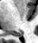

Magnetic resonance

{
  "posterior_hippocampus": [
    "(left=14, top=33, right=21, bottom=36)"
  ]
}